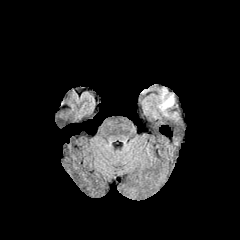
FLAIR magnetic resonance.
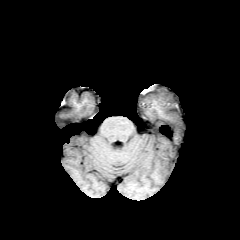
T1-weighted MR of the same slice.
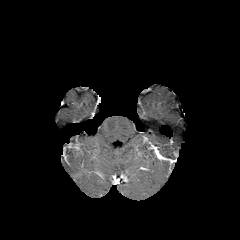
Same slice, post-contrast T1-weighted magnetic resonance.
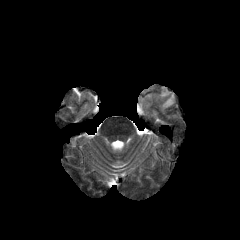
T2-weighted magnetic resonance.
Brain
edema:
  - box(142, 88, 174, 118)